Slice 103/836; CT 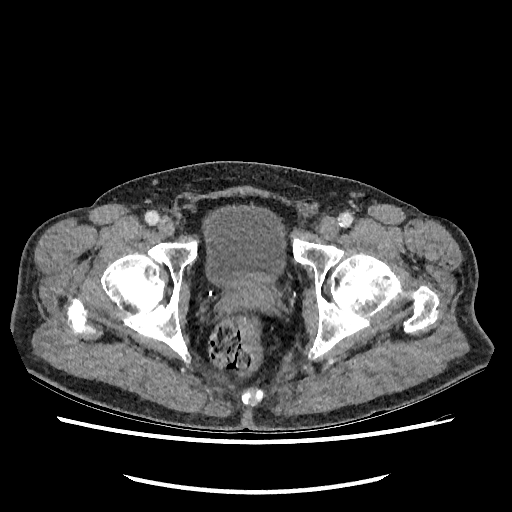
Urinary bladder — [x1=202, y1=205, x2=286, y2=295].